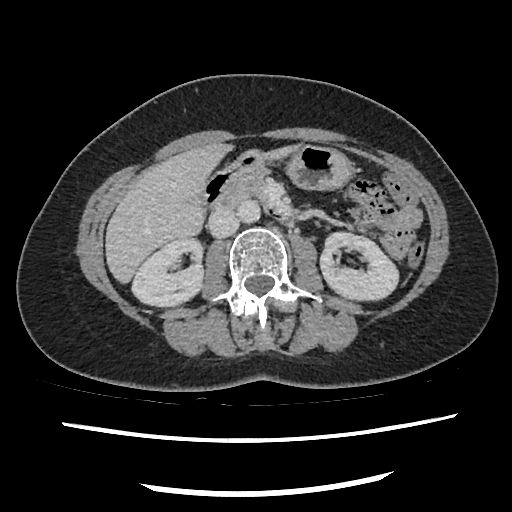

Computed tomography.
The pancreas is at 216,170,264,208.